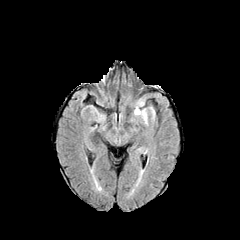
FLAIR magnetic resonance.
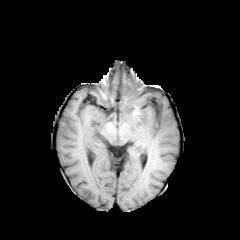
Same slice, T1-weighted MRI.
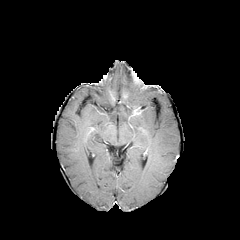
Same slice, post-contrast T1-weighted MR image.
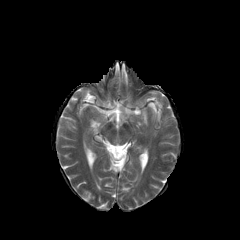
Same slice, T2-weighted magnetic resonance.
240x240
{
  "edema": [
    "(136,111,146,122)"
  ]
}